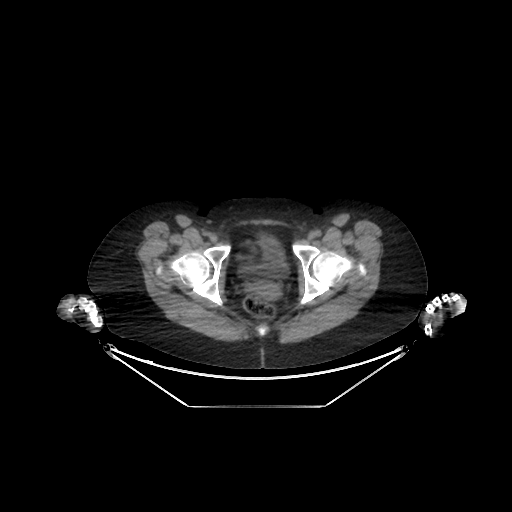

Pelvis | CT image | 512x512
urinary_bladder:
  - rect(237, 231, 289, 281)